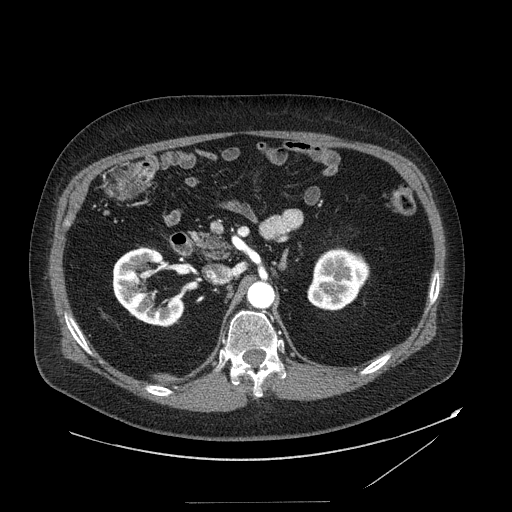 CT scan slice
The pancreas is located at rect(190, 231, 232, 262). The pancreatic tumor lies within rect(204, 237, 226, 249).